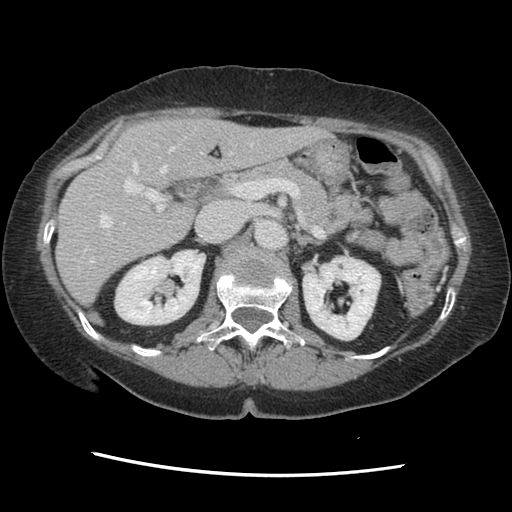
CT image | Liver | 512x512
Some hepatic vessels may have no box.
{
  "hepatic_vessel": [
    "l=90, t=260, r=93, b=262",
    "l=168, t=147, r=174, b=151",
    "l=229, t=152, r=232, b=153",
    "l=160, t=166, r=166, b=172",
    "l=145, t=189, r=163, b=210",
    "l=133, t=161, r=138, b=173",
    "l=124, t=179, r=142, b=191",
    "l=100, t=214, r=111, b=226"
  ]
}